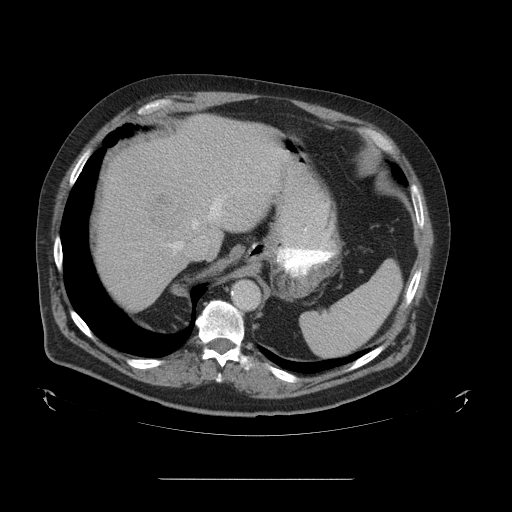 512x512 px, Computed tomography
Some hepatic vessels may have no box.
hepatic_vessel:
  - (232,191,233,193)
  - (159,236,208,264)
  - (212,226,213,229)
  - (186,183,226,230)
liver_tumor:
  - (155,193,172,208)